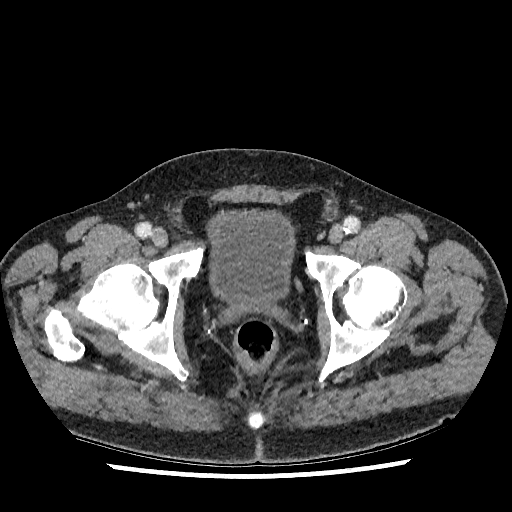 CT
The urinary bladder appears at (206,208,295,309).